Slice 6 of 37, MRI, Field of view 36x48 mm 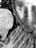
The anterior hippocampus appears at 19 7 22 10.